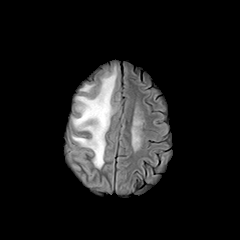
FLAIR MR image.
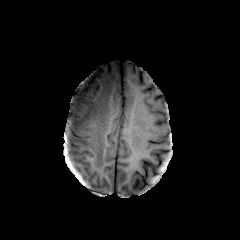
T1-weighted magnetic resonance.
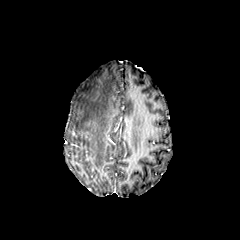
Post-contrast T1-weighted magnetic resonance.
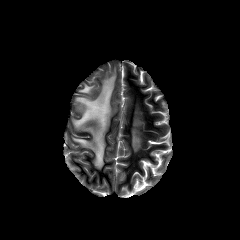
T2-weighted MRI.
Head.
2 edema regions are located at (73, 69, 116, 168), (83, 85, 92, 93).